Abdomen; CT
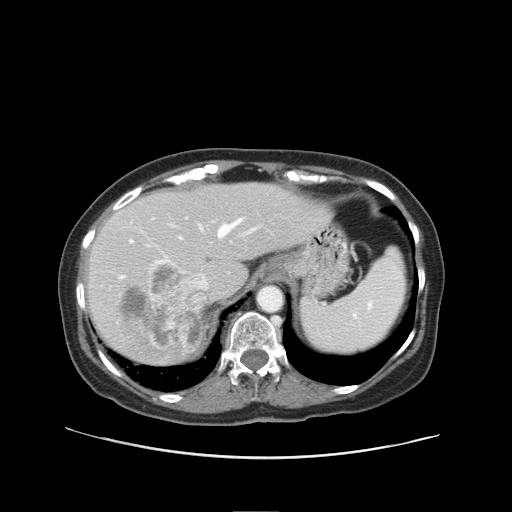

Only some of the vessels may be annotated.
The liver tumor appears at <bbox>110, 254, 209, 356</bbox>. 7 hepatic vessel regions are bounded by <bbox>130, 240, 133, 243</bbox>, <bbox>218, 218, 243, 237</bbox>, <bbox>170, 225, 173, 226</bbox>, <bbox>119, 276, 124, 279</bbox>, <bbox>179, 236, 182, 239</bbox>, <bbox>243, 227, 258, 235</bbox>, <bbox>199, 225, 202, 231</bbox>.